Image size 512x512; CT slice; Slice 57 of 141 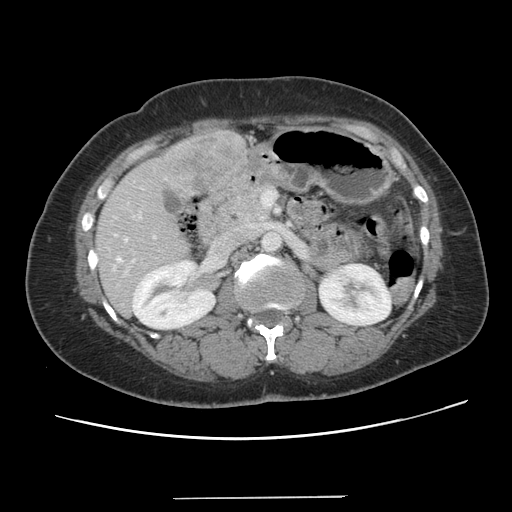

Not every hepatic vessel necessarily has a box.
Liver tumor = left=175, top=134, right=240, bottom=189.
Hepatic vessel = left=115, top=234, right=117, bottom=236; left=153, top=236, right=155, bottom=238; left=124, top=238, right=127, bottom=241; left=132, top=259, right=134, bottom=262; left=137, top=214, right=141, bottom=218; left=125, top=270, right=127, bottom=273; left=113, top=266, right=115, bottom=269; left=117, top=257, right=121, bottom=261.